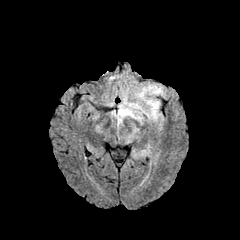
FLAIR MRI.
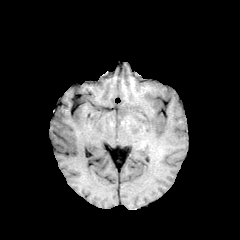
Same slice, T1-weighted magnetic resonance.
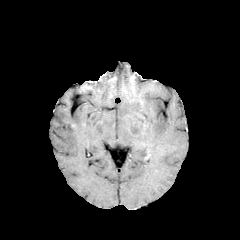
Post-contrast T1-weighted MR image of the same slice.
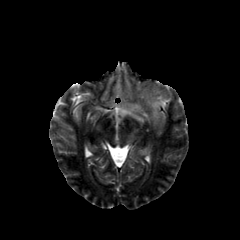
T2-weighted magnetic resonance.
Image size 240x240
2 edema regions are bounded by <box>120,109,130,116</box>, <box>138,84,165,121</box>.